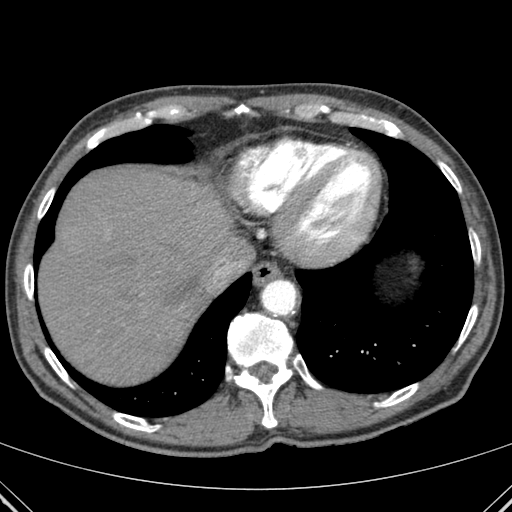

512x512; CT

lung: box(36, 124, 192, 270); box(38, 272, 251, 416); box(295, 127, 473, 393) | liver: box(39, 165, 240, 386) | bone: box(293, 355, 321, 389); box(226, 313, 292, 427); box(44, 348, 70, 384); box(470, 232, 480, 261); box(24, 264, 33, 299); box(458, 305, 477, 345); box(113, 413, 160, 432); box(37, 189, 54, 218); box(439, 162, 461, 192); box(379, 120, 400, 136); box(376, 383, 418, 406); box(235, 104, 249, 113); box(87, 129, 105, 148)